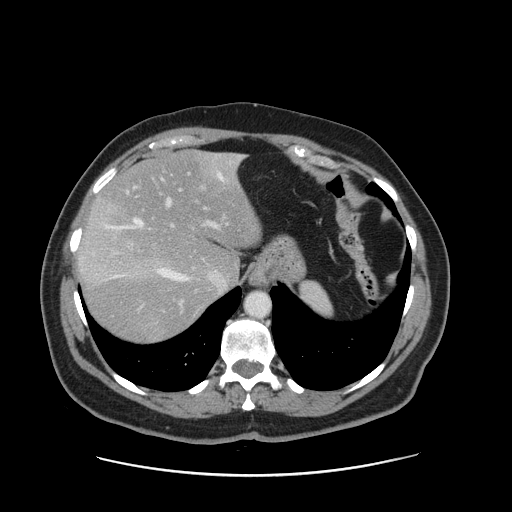

512x512, CT slice, Abdomen
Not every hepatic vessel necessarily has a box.
<segmentation>
  <hepatic_vessel>[206,221,217,226], [217,174,222,178], [176,273,185,280], [166,198,171,205], [160,269,171,275], [180,300,183,304], [171,224,173,226], [114,276,118,276]</hepatic_vessel>
</segmentation>